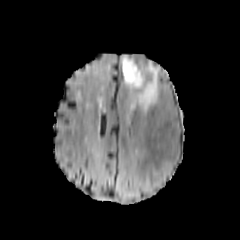
FLAIR MRI.
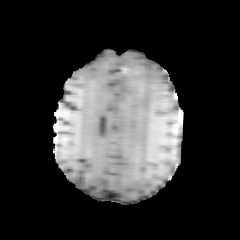
T1-weighted MR image of the same slice.
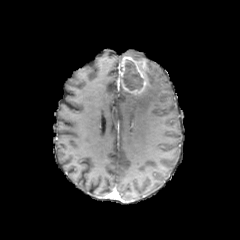
Post-contrast T1-weighted magnetic resonance.
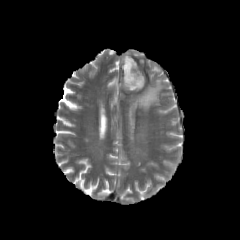
T2-weighted MR image of the same slice.
Brain
The enhancing tumor appears at l=120, t=57, r=146, b=94. The non-enhancing tumor core is bounded by l=122, t=60, r=143, b=91. The edema lies within l=127, t=62, r=160, b=113.